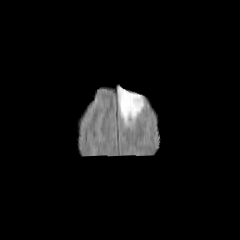
FLAIR magnetic resonance.
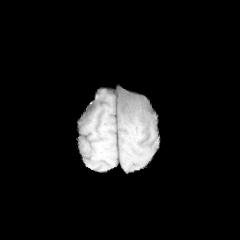
T1-weighted MR image.
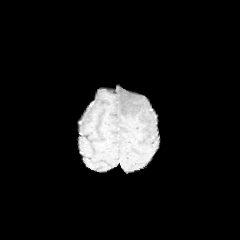
Post-contrast T1-weighted MR.
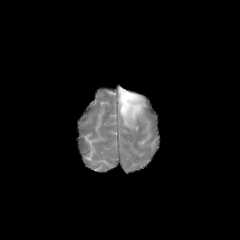
T2-weighted MRI of the same slice.
Edema: 117 86 146 128.